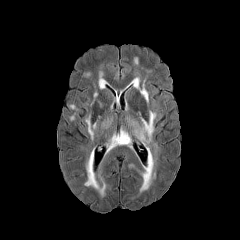
FLAIR MRI.
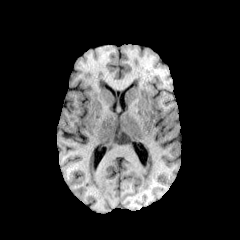
T1-weighted MR image of the same slice.
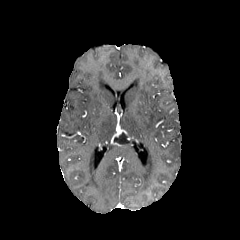
Same slice, post-contrast T1-weighted MR.
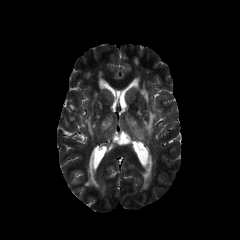
Same slice, T2-weighted MR.
Brain | 240x240
enhancing_tumor:
  - bbox(110, 129, 122, 145)
edema:
  - bbox(85, 115, 96, 140)
  - bbox(98, 72, 107, 90)
  - bbox(126, 77, 148, 102)
  - bbox(84, 149, 105, 197)
  - bbox(135, 111, 155, 145)
  - bbox(139, 146, 156, 193)
non-enhancing_tumor_core:
  - bbox(114, 132, 131, 144)